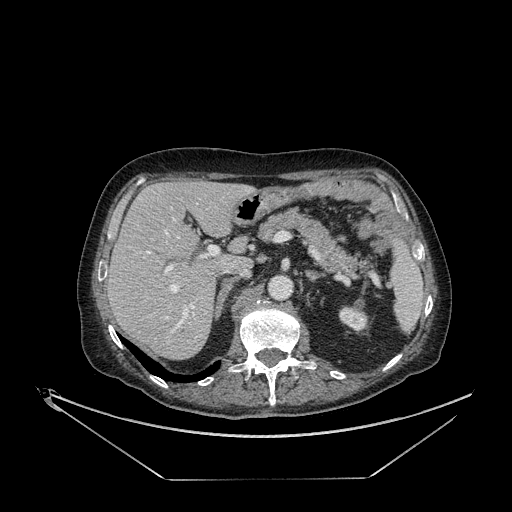
CT scan slice; Image size 512x512

Liver: (x1=224, y1=241, x2=244, y2=260), (x1=108, y1=182, x2=253, y2=359).
Kidney: (x1=339, y1=307, x2=366, y2=330).